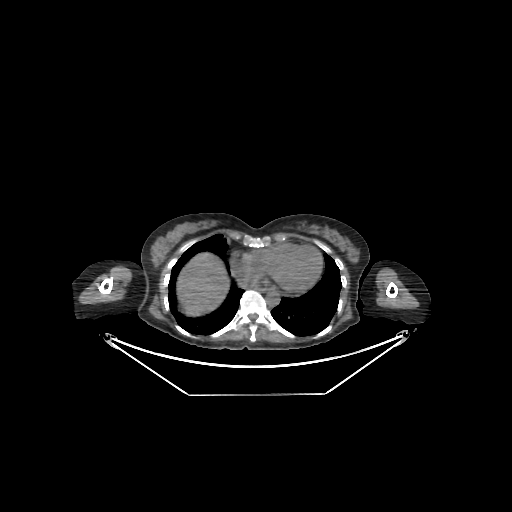

CT slice, Abdomen

<segmentation>
  <liver>bbox(177, 253, 228, 315)</liver>
</segmentation>